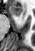
MR, Image size 35x51
The anterior hippocampus lies within region(9, 6, 22, 15).